CT image, Liver

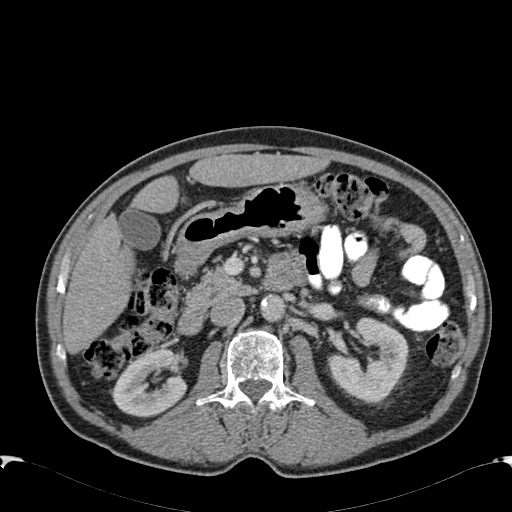

2 kidney regions are located at left=329, top=319, right=407, bottom=401; left=113, top=349, right=186, bottom=416. 3 liver regions appear at left=131, top=177, right=177, bottom=212; left=63, top=214, right=133, bottom=353; left=190, top=156, right=328, bottom=185.